FLAIR MRI.
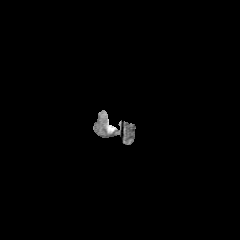
T1-weighted MR.
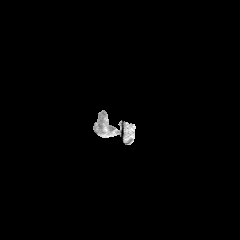
Post-contrast T1-weighted magnetic resonance.
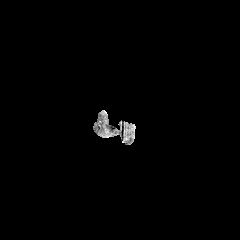
T2-weighted MR.
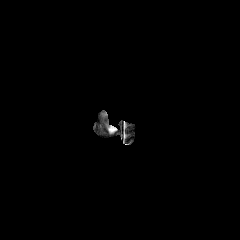
Brain, Image size 240x240
The edema appears at [x1=106, y1=122, x2=115, y2=133].